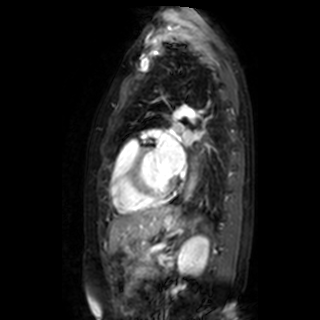
Cardiac. MR.
Left atrium at rect(183, 132, 193, 144); rect(173, 123, 183, 131); rect(157, 133, 185, 175).